Slice index 55; Liver; CT
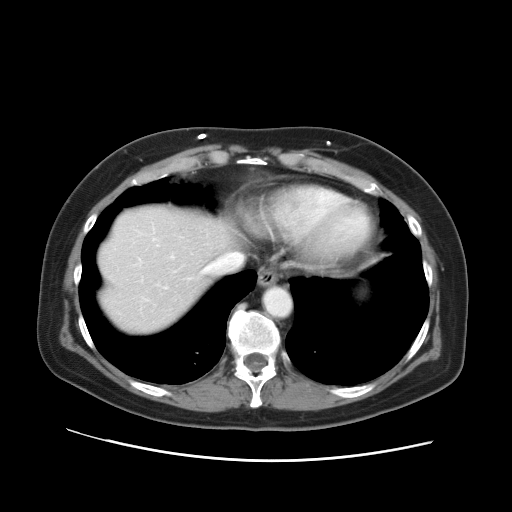 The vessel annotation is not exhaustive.
hepatic_vessel:
  - box(202, 253, 242, 272)